CT image 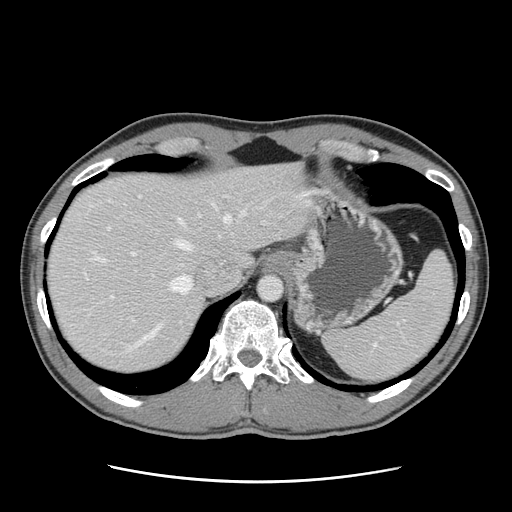 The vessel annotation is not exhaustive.
hepatic vessel: l=107, t=227, r=109, b=229; l=88, t=252, r=105, b=261; l=240, t=210, r=245, b=215; l=176, t=240, r=190, b=249; l=138, t=195, r=140, b=197; l=127, t=325, r=159, b=350; l=83, t=273, r=87, b=279; l=223, t=215, r=231, b=222; l=107, t=199, r=110, b=200; l=170, t=276, r=191, b=293; l=131, t=252, r=135, b=254; l=111, t=296, r=113, b=297; l=177, t=217, r=182, b=223